CT; Image size 512x512 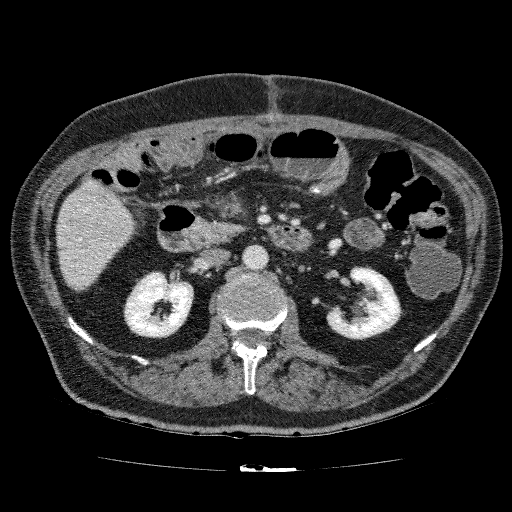 kidney:
  - [327,267,400,338]
  - [124,272,193,337]
liver:
  - [56,178,134,291]
liver_lesion:
  - [78,240,86,247]
  - [58,243,69,256]